Slice 67/155, Brain, 240x240
FLAIR MR image.
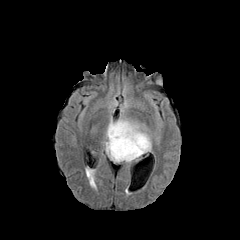
T1-weighted MRI.
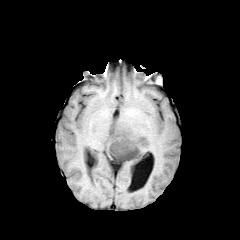
Post-contrast T1-weighted MR image.
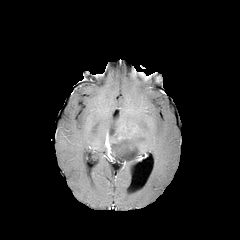
T2-weighted magnetic resonance.
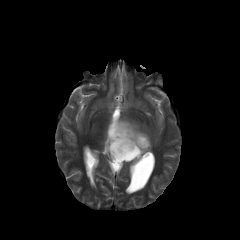
The non-enhancing tumor core appears at bbox=[110, 136, 145, 162]. 2 enhancing tumor regions appear at bbox=[139, 143, 146, 153]; bbox=[105, 134, 139, 153]. The edema is at bbox=[104, 85, 152, 152].